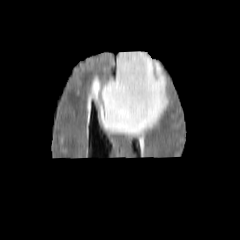
FLAIR MRI.
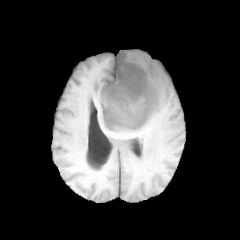
T1-weighted MR.
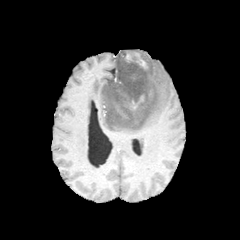
Post-contrast T1-weighted MR of the same slice.
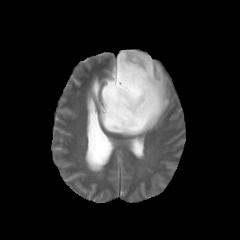
Same slice, T2-weighted MR.
Edema: l=92, t=50, r=169, b=135.
Non-enhancing tumor core: l=103, t=50, r=152, b=127.